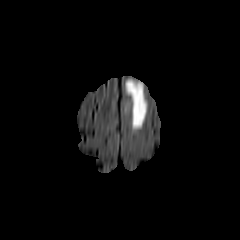
FLAIR magnetic resonance.
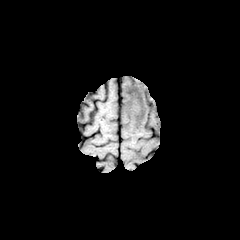
Same slice, T1-weighted magnetic resonance.
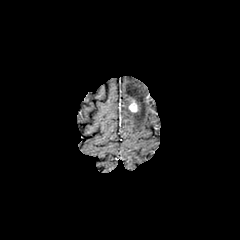
Post-contrast T1-weighted MR image.
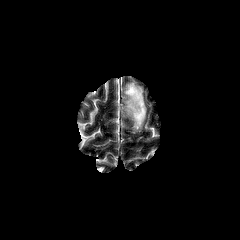
T2-weighted MRI.
Head, 240x240
{
  "edema": [
    "[x1=122, y1=79, x2=147, y2=132]"
  ],
  "enhancing_tumor": [
    "[x1=129, y1=100, x2=137, y2=112]"
  ]
}